FLAIR MRI.
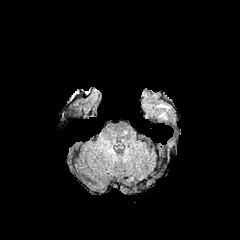
T1-weighted MR image.
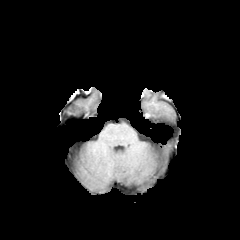
Post-contrast T1-weighted MR image.
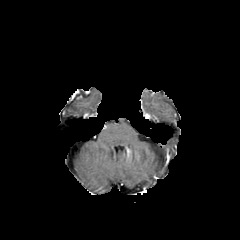
T2-weighted MR.
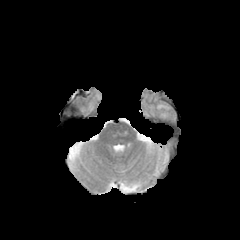
Brain
Annotated regions:
• edema: 156,104,170,119